FLAIR MRI.
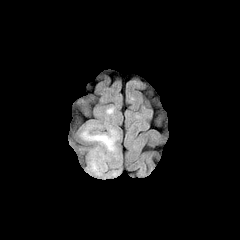
T1-weighted MR image.
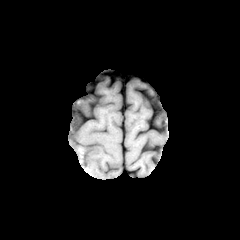
Post-contrast T1-weighted MR image.
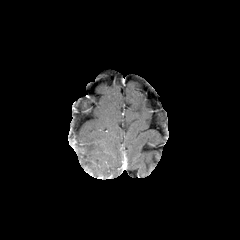
T2-weighted MR.
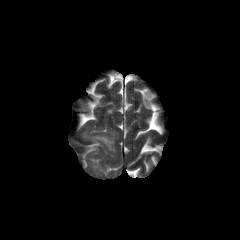
Head
The edema lies within (x1=82, y1=131, x2=114, y2=150).